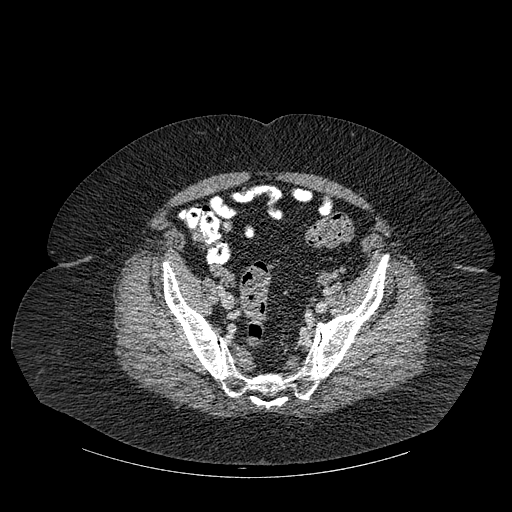 Image size 512x512. CT slice. • bone: bbox=[220, 247, 229, 261]; bbox=[163, 255, 388, 407]